240x240 px; Head
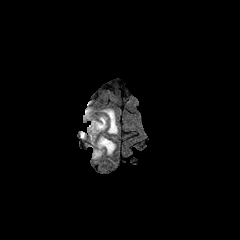
FLAIR MR.
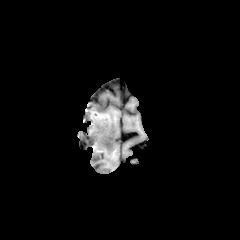
T1-weighted MR image of the same slice.
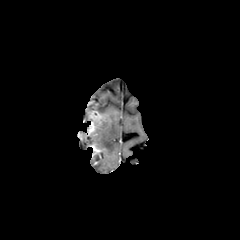
Post-contrast T1-weighted MR image.
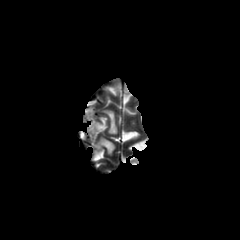
T2-weighted MR of the same slice.
edema:
  - bbox(80, 109, 117, 159)
enhancing_tumor:
  - bbox(87, 118, 100, 135)